Slice 101 of 155, Field of view 240 mm wide, 1.00 mm slice spacing
FLAIR MRI.
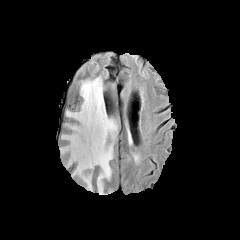
T1-weighted magnetic resonance.
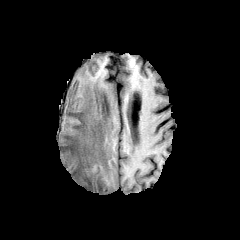
Post-contrast T1-weighted MR.
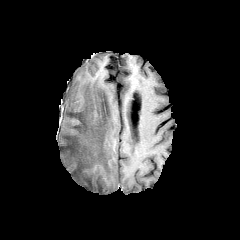
T2-weighted MR.
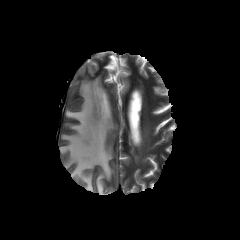
Edema — (x1=63, y1=76, x2=117, y2=194).